Abdomen. CT.

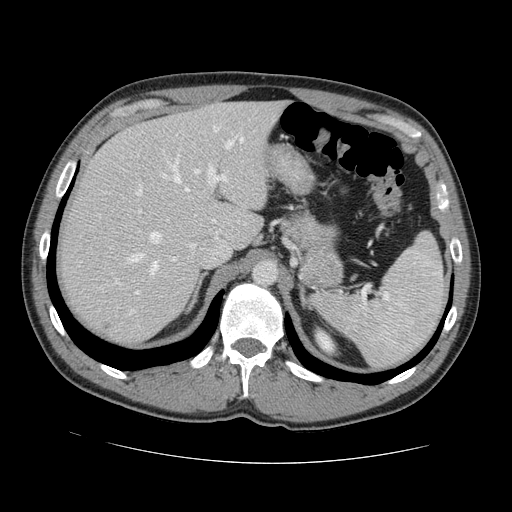
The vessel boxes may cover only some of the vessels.
{"partial": true, "hepatic_vessel": {"n_total": 26, "boxes": ["left=149, top=261, right=158, bottom=274", "left=150, top=231, right=160, bottom=242", "left=212, top=126, right=218, bottom=132", "left=226, top=133, right=242, bottom=148", "left=169, top=256, right=175, bottom=260", "left=207, top=166, right=225, bottom=185", "left=134, top=153, right=138, bottom=156", "left=114, top=278, right=119, bottom=283", "left=194, top=169, right=199, bottom=173", "left=167, top=147, right=180, bottom=182", "left=101, top=192, right=110, bottom=193", "left=129, top=308, right=134, bottom=314", "left=126, top=253, right=142, bottom=261", "left=135, top=187, right=141, bottom=196", "left=161, top=174, right=166, bottom=177"]}}